FLAIR magnetic resonance.
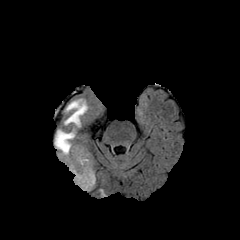
T1-weighted MR image.
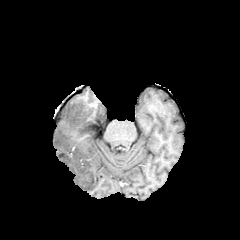
Post-contrast T1-weighted MR image.
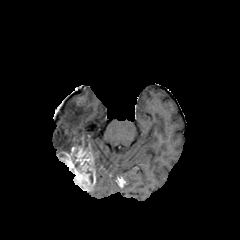
T2-weighted MRI.
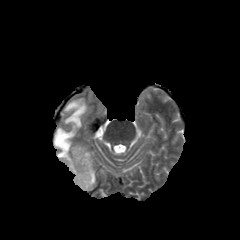
Brain | Image size 240x240
Segmented structures:
* edema: [55, 98, 89, 152]
* enhancing tumor: [59, 148, 96, 190]